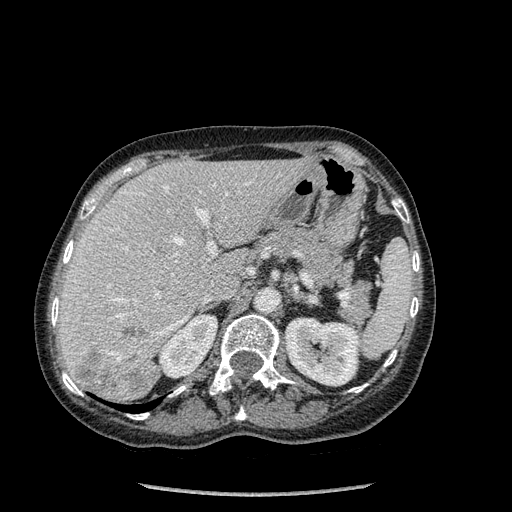

CT
{
  "kidney": [
    "x1=285, y1=318, x2=359, y2=385",
    "x1=160, y1=315, x2=217, y2=377"
  ],
  "liver": [
    "x1=59, y1=158, x2=311, y2=402"
  ],
  "lung": [
    "x1=115, y1=400, x2=159, y2=413"
  ],
  "focal_liver_lesion": [
    "x1=124, y1=326, x2=146, y2=336",
    "x1=75, y1=348, x2=116, y2=391",
    "x1=123, y1=368, x2=145, y2=391"
  ],
  "bone": [
    "x1=383, y1=349, x2=396, y2=366",
    "x1=51, y1=297, x2=59, y2=326",
    "x1=410, y1=251, x2=419, y2=271",
    "x1=392, y1=199, x2=409, y2=222",
    "x1=127, y1=412, x2=149, y2=419",
    "x1=169, y1=385, x2=186, y2=396",
    "x1=80, y1=201, x2=95, y2=219",
    "x1=409, y1=297, x2=418, y2=317",
    "x1=235, y1=406, x2=246, y2=420",
    "x1=348, y1=383, x2=368, y2=392",
    "x1=210, y1=314, x2=294, y2=394",
    "x1=63, y1=240, x2=74, y2=263",
    "x1=62, y1=372, x2=82, y2=395"
  ]
}